Abdomen; Image width 373 mm; CT image
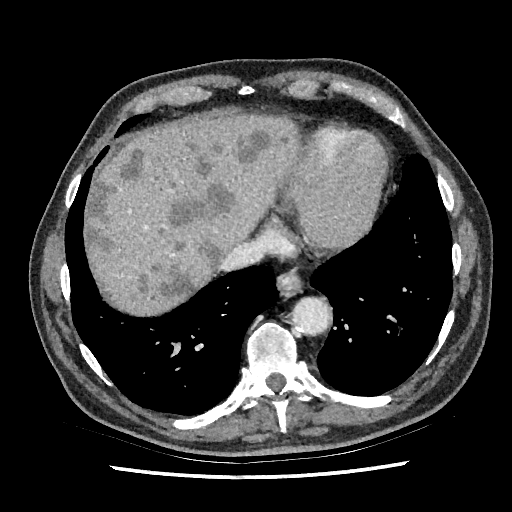

The liver is located at box(88, 114, 297, 313). 14 liver lesion regions are located at box(186, 140, 199, 152); box(170, 184, 237, 228); box(130, 293, 137, 300); box(235, 131, 271, 169); box(193, 155, 212, 179); box(159, 264, 194, 299); box(119, 150, 145, 181); box(86, 179, 117, 253); box(151, 261, 166, 273); box(136, 272, 149, 292); box(280, 136, 288, 143); box(173, 241, 185, 251); box(211, 142, 223, 154); box(198, 240, 221, 272).